Slice 11/39 | MRI | 34x49
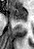

Segmented structures:
* anterior hippocampus: 8, 6, 26, 20